Abdomen. CT scan slice.

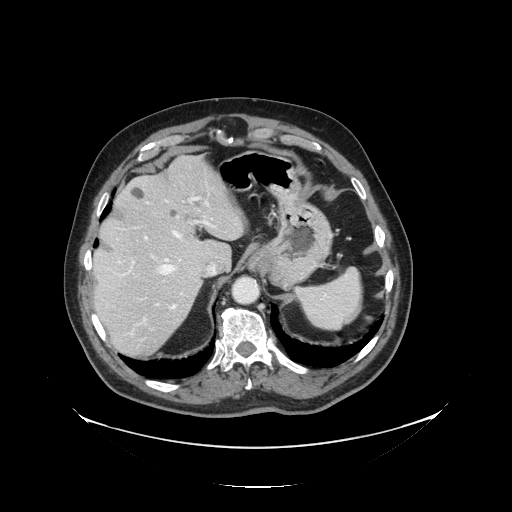

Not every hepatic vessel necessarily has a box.
2 liver tumor regions are located at (160,170,167,180), (131,187,143,198). The largest 15 hepatic vessel regions (of 17) are located at (156,304,158,305), (145,237,147,239), (120,275,124,275), (171,306,175,309), (192,219,216,228), (129,260,134,272), (173,232,181,238), (158,259,168,274), (174,267,176,270), (205,199,208,205), (190,197,199,204), (199,283,201,286), (119,261,120,263), (147,202,148,203), (141,318,146,324).